Abdomen, CT image, Slice 28/48
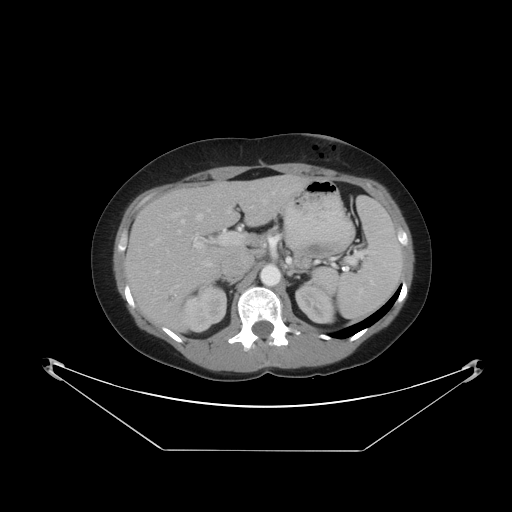

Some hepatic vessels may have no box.
<segmentation>
  <hepatic_vessel>226:208:230:213, 202:262:212:266, 178:230:180:233, 196:213:202:220, 193:234:207:248, 209:239:213:242, 272:192:274:193, 220:242:227:245, 181:219:184:222, 251:205:252:207, 155:270:158:273, 282:189:283:192, 263:200:266:204, 207:209:209:211, 222:230:226:234</hepatic_vessel>
</segmentation>